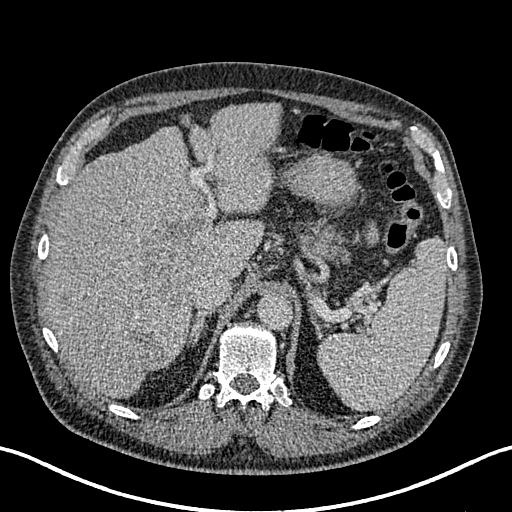

Computed tomography. Liver. 512x512.

Liver at (left=45, top=127, right=264, bottom=397), (left=191, top=103, right=281, bottom=212).
Liver lesion at (left=130, top=217, right=210, bottom=308), (left=231, top=152, right=262, bottom=182), (left=121, top=330, right=163, bottom=376).